Brain | Slice index 93
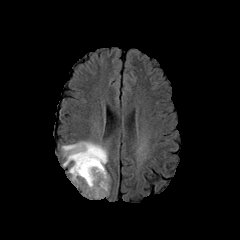
FLAIR magnetic resonance.
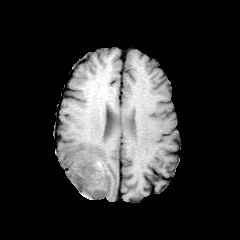
T1-weighted MR.
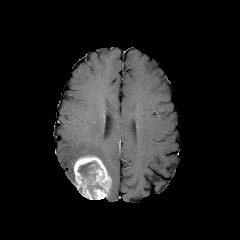
Post-contrast T1-weighted magnetic resonance.
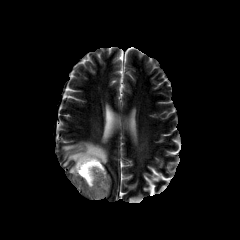
T2-weighted MRI of the same slice.
Enhancing tumor at 73,156,110,199.
Non-enhancing tumor core at 78,161,98,175.
Edema at 61,141,108,181.